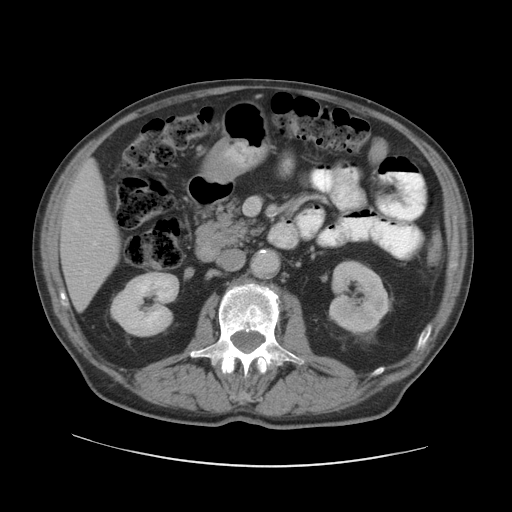 512x512 px | CT image
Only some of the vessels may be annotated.
Segmented structures:
- hepatic vessel: bbox=[74, 221, 78, 225]; bbox=[92, 236, 98, 248]; bbox=[84, 270, 87, 272]